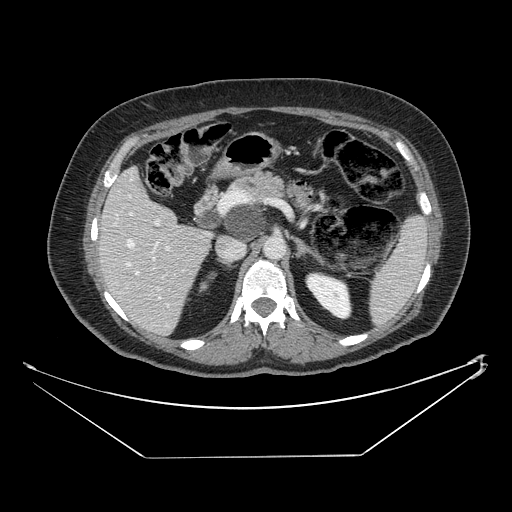 CT scan slice | Image size 512x512
<segmentation>
  <pancreas>bbox=[223, 170, 288, 242]</pancreas>
  <pancreatic_tumor>bbox=[225, 204, 264, 239]</pancreatic_tumor>
</segmentation>